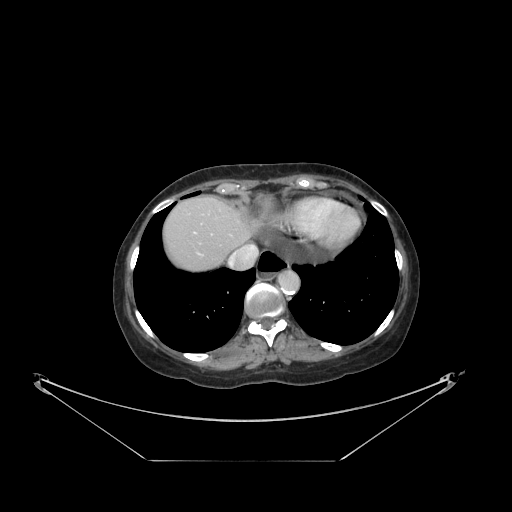 Abdomen; CT slice
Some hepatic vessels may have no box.
Hepatic vessel: bounding box [x1=194, y1=232, x2=196, y2=233], [x1=228, y1=244, x2=259, y2=267], [x1=198, y1=253, x2=200, y2=254], [x1=205, y1=212, x2=209, y2=215].